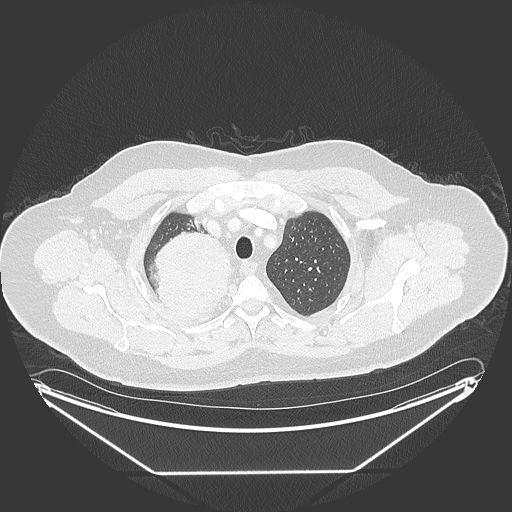 Image size 512x512, CT image, Thorax

Findings:
* lung tumor: box(149, 217, 229, 314)